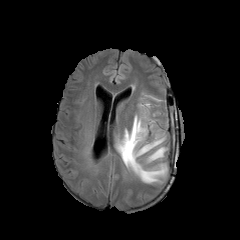
FLAIR MR image.
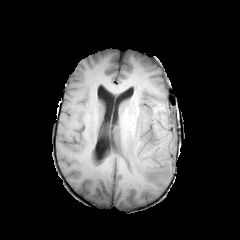
T1-weighted MRI.
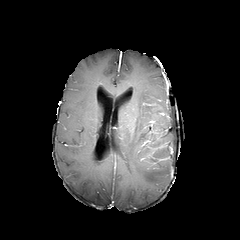
Post-contrast T1-weighted magnetic resonance of the same slice.
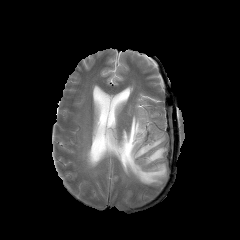
Same slice, T2-weighted MRI.
240x240
edema: <box>114,93,168,185</box>